FLAIR magnetic resonance.
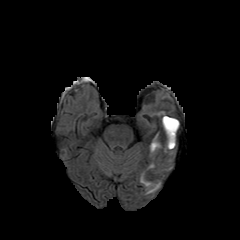
T1-weighted MR image.
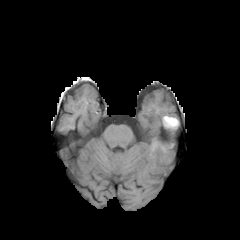
Post-contrast T1-weighted MR image.
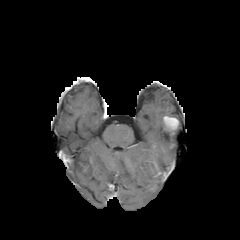
T2-weighted MRI.
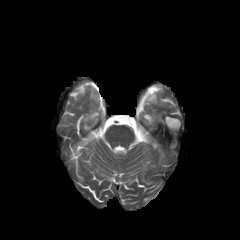
Head
Edema: bounding box [141, 174, 160, 191], [150, 139, 161, 153].
Non-enhancing tumor core: bounding box [163, 122, 177, 135].
Enhancing tumor: bounding box [164, 117, 177, 130].